CT
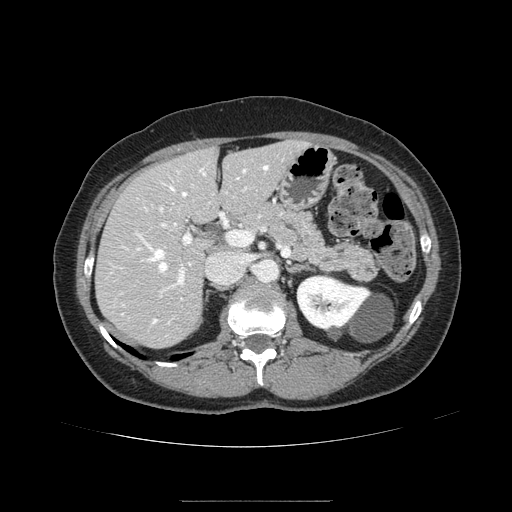
{
  "pancreas": [
    "<bbox>224, 201, 377, 282</bbox>"
  ]
}